Slice 76/155, Brain
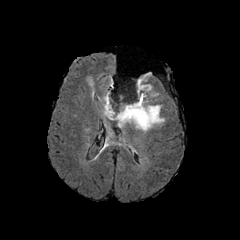
FLAIR magnetic resonance.
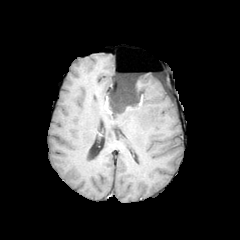
T1-weighted MR.
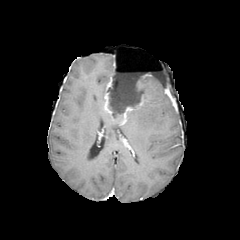
Post-contrast T1-weighted MRI.
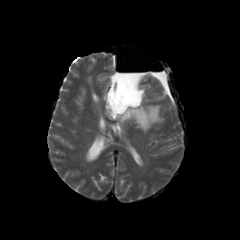
T2-weighted magnetic resonance.
non-enhancing_tumor_core:
  - left=108, top=78, right=144, bottom=119
edema:
  - left=99, top=74, right=113, bottom=105
  - left=102, top=75, right=164, bottom=133
enhancing_tumor:
  - left=104, top=93, right=111, bottom=114
  - left=121, top=107, right=132, bottom=124